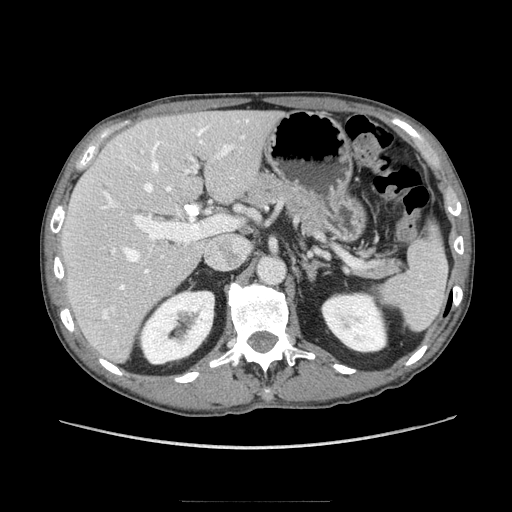 CT slice. Abdomen. 3 pancreas regions are located at box=[246, 174, 330, 231]; box=[358, 261, 398, 277]; box=[361, 251, 370, 258].